Slice 86 of 155.
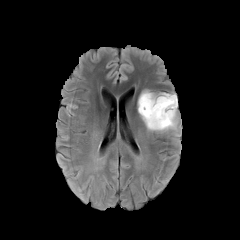
FLAIR MR image.
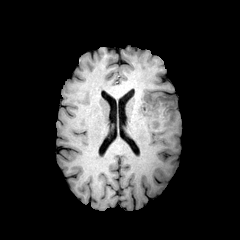
T1-weighted magnetic resonance.
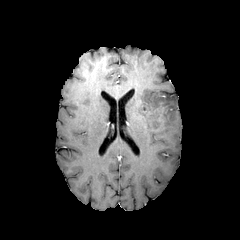
Post-contrast T1-weighted magnetic resonance.
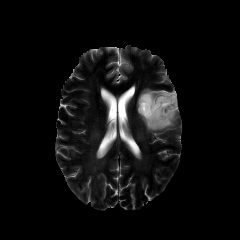
T2-weighted magnetic resonance.
The edema is located at (left=137, top=89, right=178, bottom=135). The non-enhancing tumor core is located at (left=138, top=94, right=173, bottom=123).